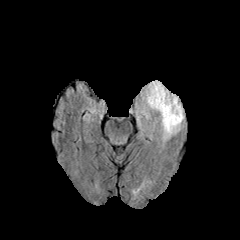
FLAIR MR image.
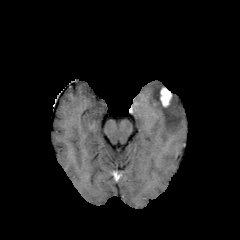
T1-weighted MRI.
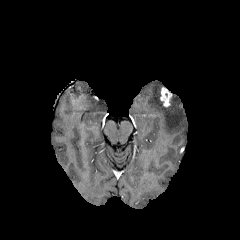
Post-contrast T1-weighted MR image of the same slice.
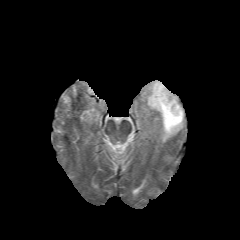
T2-weighted magnetic resonance.
<segmentation>
  <enhancing_tumor>(x1=159, y1=86, x2=172, y2=106)</enhancing_tumor>
  <edema>(x1=140, y1=80, x2=184, y2=141)</edema>
</segmentation>